Slice 623 of 733; Field of view 388 mm wide, 0.70 mm slice spacing; CT image

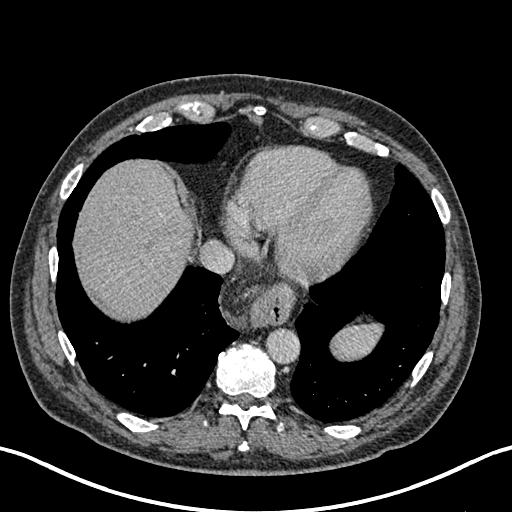
<segmentation>
  <liver>bbox(75, 159, 191, 317)</liver>
  <focal_liver_lesion>bbox(143, 240, 154, 250)</focal_liver_lesion>
</segmentation>